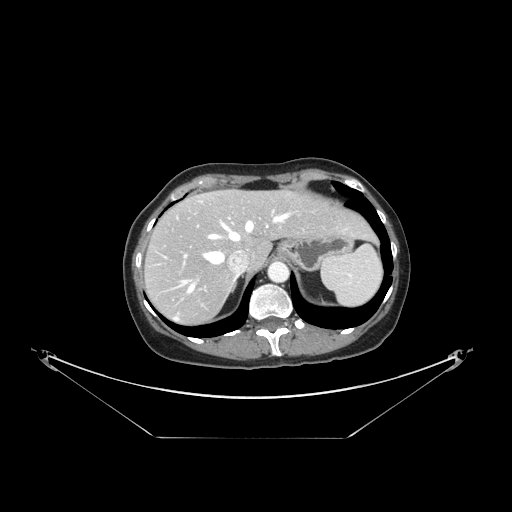 CT image, Image size 512x512, Liver
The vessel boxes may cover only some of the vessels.
5 hepatic vessel regions appear at [208, 235, 215, 238], [229, 231, 238, 239], [275, 215, 287, 220], [223, 225, 226, 227], [246, 222, 252, 230].